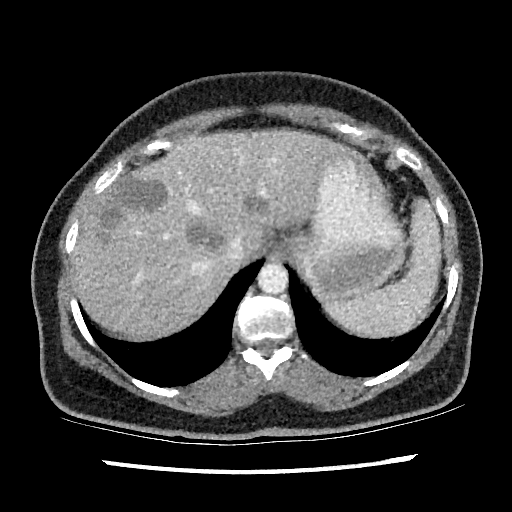

CT scan slice

<segmentation>
  <hepatic_lesion>(100,235,108,242), (246,197,263,211), (99,174,164,227), (189,226,223,249)</hepatic_lesion>
  <liver>(75,130,364,336)</liver>
</segmentation>